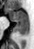
Medial temporal lobe, MR, 34x49 px

The anterior hippocampus is at 7,8,27,20. The posterior hippocampus is at 12,21,27,35.